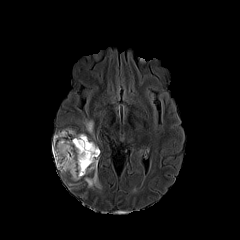
FLAIR MR image.
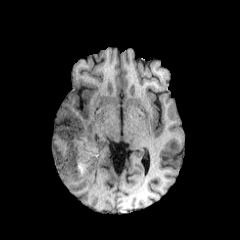
T1-weighted magnetic resonance.
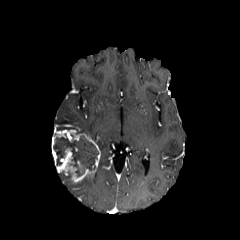
Post-contrast T1-weighted magnetic resonance.
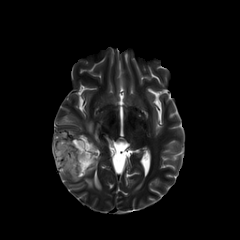
T2-weighted magnetic resonance.
240x240, Brain
Non-enhancing tumor core at rect(53, 135, 98, 176).
Enhancing tumor at rect(52, 130, 100, 182).
Edema at rect(82, 120, 93, 135); rect(84, 169, 102, 190).